Abdomen, Field of view 403x403 mm, Computed tomography, Image size 512x512 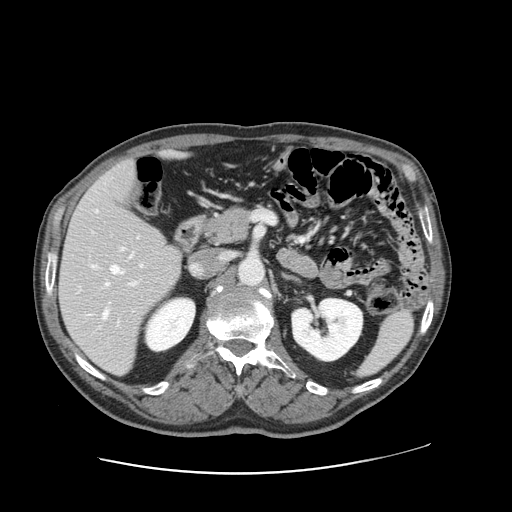
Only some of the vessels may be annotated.
hepatic vessel: bbox(103, 310, 107, 317); bbox(129, 255, 132, 257); bbox(90, 264, 95, 267); bbox(95, 210, 97, 212); bbox(105, 283, 108, 285); bbox(111, 265, 124, 273); bbox(120, 247, 124, 250); bbox(130, 282, 136, 285); bbox(140, 264, 142, 266)